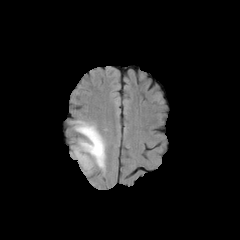
FLAIR MRI.
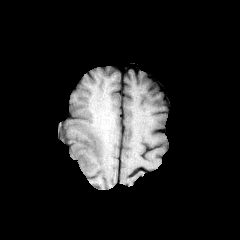
T1-weighted MR of the same slice.
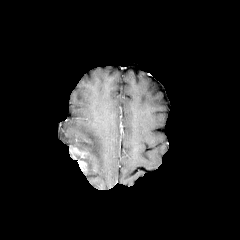
Same slice, post-contrast T1-weighted MR image.
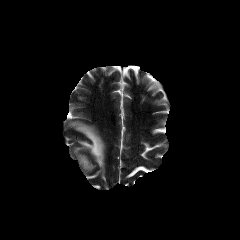
T2-weighted MR image.
Image size 240x240
Annotated regions:
• enhancing tumor: <bbox>72, 148, 87, 170</bbox>
• edema: <bbox>82, 157, 92, 168</bbox>, <bbox>74, 121, 104, 167</bbox>